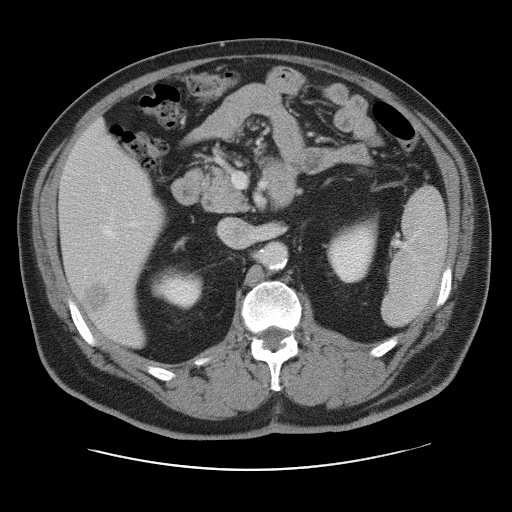
Computed tomography
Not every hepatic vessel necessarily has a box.
<segmentation>
  <liver_tumor>bbox(79, 281, 114, 313)</liver_tumor>
  <hepatic_vessel>bbox(103, 225, 114, 237); bbox(126, 221, 143, 226); bbox(233, 174, 244, 187); bbox(101, 186, 105, 191); bbox(262, 184, 263, 185)</hepatic_vessel>
</segmentation>